Slice index 65 | CT image | Field of view 458 mm wide, 2.50 mm slice spacing 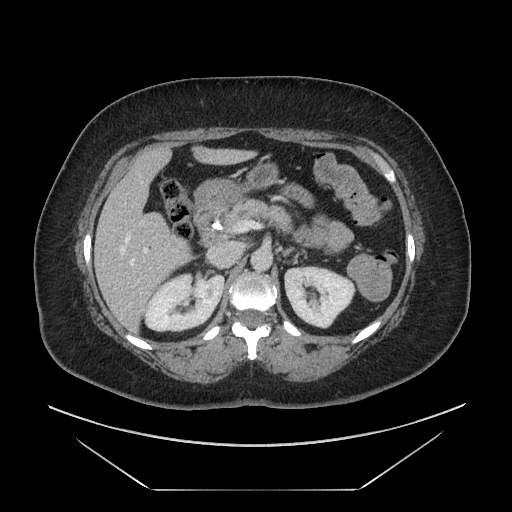
Pancreas at (left=228, top=200, right=291, bottom=230).